Head
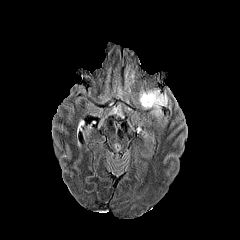
FLAIR MR image.
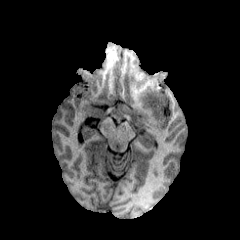
T1-weighted MR image.
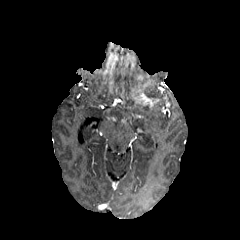
Same slice, post-contrast T1-weighted magnetic resonance.
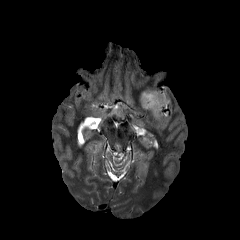
T2-weighted MR.
2 edema regions are located at (141,88,168,115), (125,67,135,83). The enhancing tumor is at (139,93,158,108).